Abdomen | CT image | Slice index 257
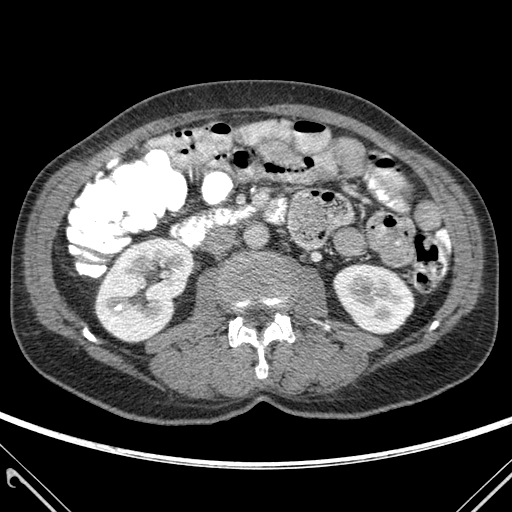 Annotated regions:
* bone: [229, 314, 294, 378], [83, 328, 95, 341], [224, 262, 289, 310]
* kidney: [334, 265, 413, 332], [96, 239, 187, 340]